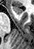 MRI, 34x49, Medial temporal lobe

The anterior hippocampus is located at 13:7:22:14.